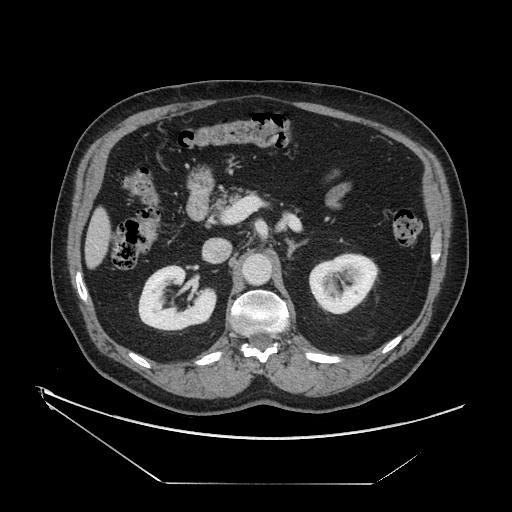 Image size 512x512 | CT image
pancreas:
  - 209:185:254:219